Head
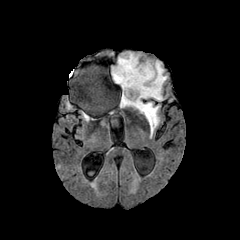
FLAIR MR image.
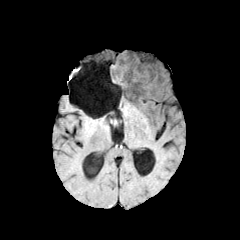
T1-weighted magnetic resonance.
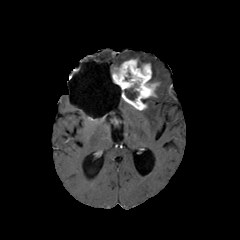
Post-contrast T1-weighted magnetic resonance.
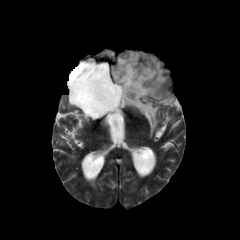
T2-weighted MR image.
enhancing tumor: [x1=112, y1=59, x2=156, y2=109] | non-enhancing tumor core: [x1=124, y1=87, x2=137, y2=100] | edema: [x1=140, y1=100, x2=160, y2=135], [x1=120, y1=100, x2=135, y2=108], [x1=150, y1=61, x2=167, y2=101], [x1=111, y1=52, x2=143, y2=74]